Image size 240x240, Image width 240 mm, Slice 32/155, Brain
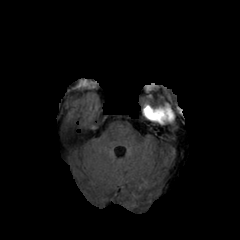
FLAIR MR image.
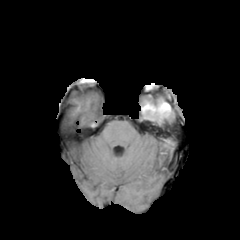
Same slice, T1-weighted MRI.
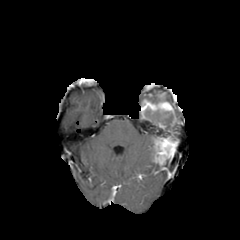
Post-contrast T1-weighted MR image.
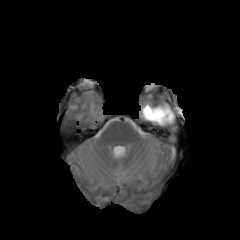
T2-weighted MRI.
2 non-enhancing tumor core regions appear at 155,139,173,154; 141,110,172,118. The edema lies within 145,114,175,124. The enhancing tumor appears at 142,103,173,116.